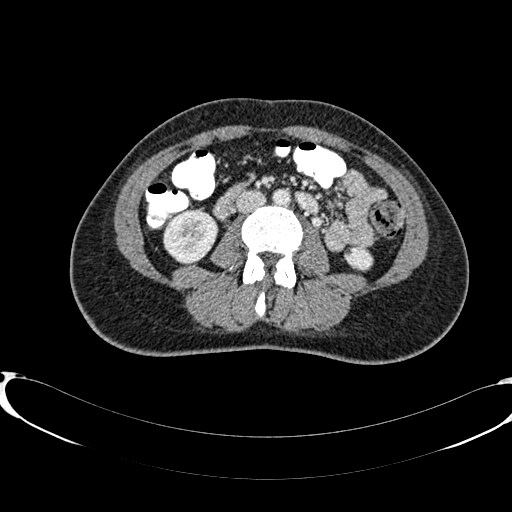
CT | Abdomen | Image size 512x512
2 kidney regions are located at <bbox>164, 212, 215, 262</bbox>, <bbox>349, 250, 370, 267</bbox>.